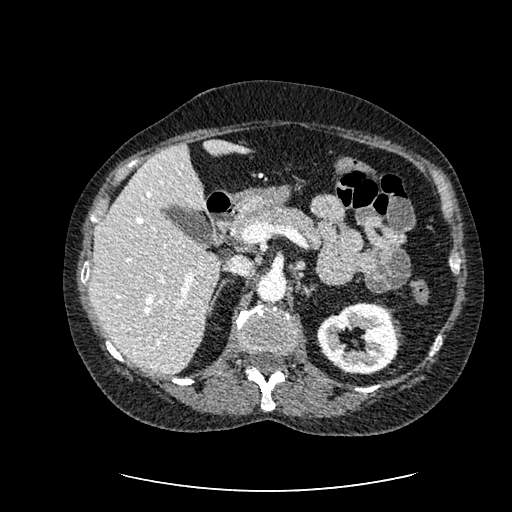

CT image | 512x512 px
2 liver regions are located at [203,140,253,157], [92,144,218,374]. The kidney lies within [318,303,397,373].